Slice 62 of 155.
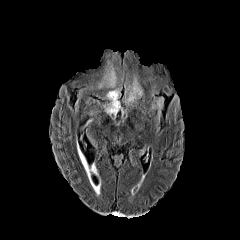
FLAIR MRI.
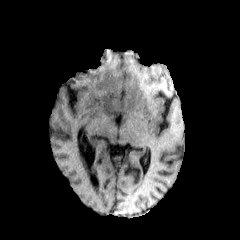
Same slice, T1-weighted MRI.
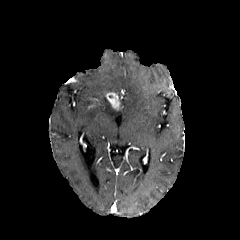
Same slice, post-contrast T1-weighted MRI.
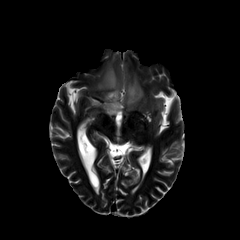
T2-weighted MR of the same slice.
The enhancing tumor is bounded by 107,92,120,109. 5 edema regions appear at 106,78,123,98; 150,86,164,122; 101,103,118,119; 122,75,145,106; 97,63,118,96.